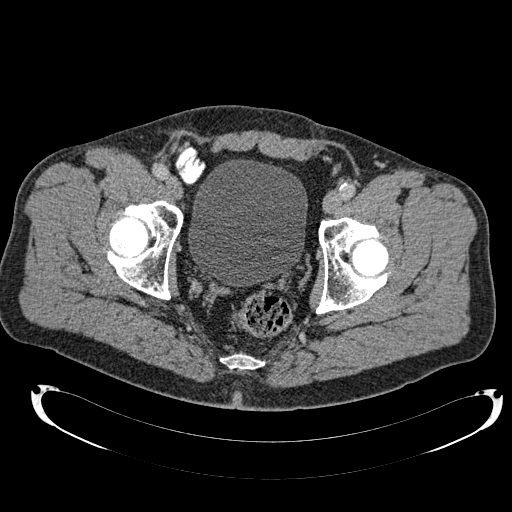

CT slice

Urinary bladder: bounding box 188:159:307:286.